Computed tomography. 512x512. 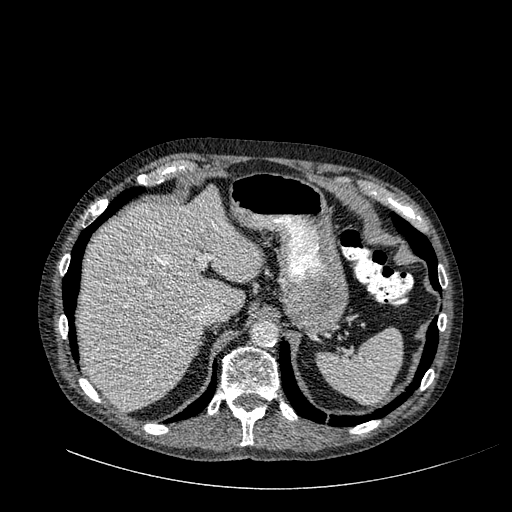

- liver: box(78, 185, 260, 409)